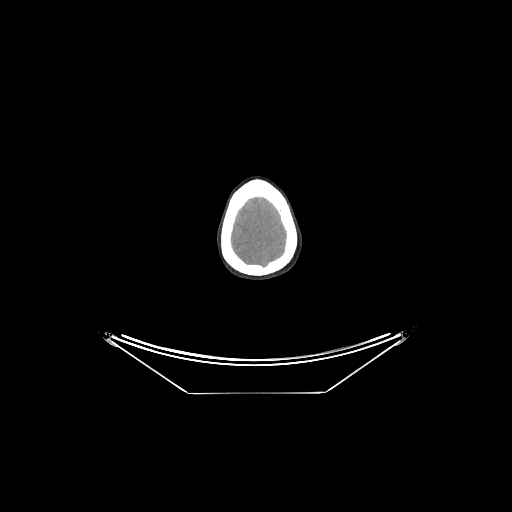 Brain. CT scan slice. 512x512 px. brain: (230, 196, 286, 267)